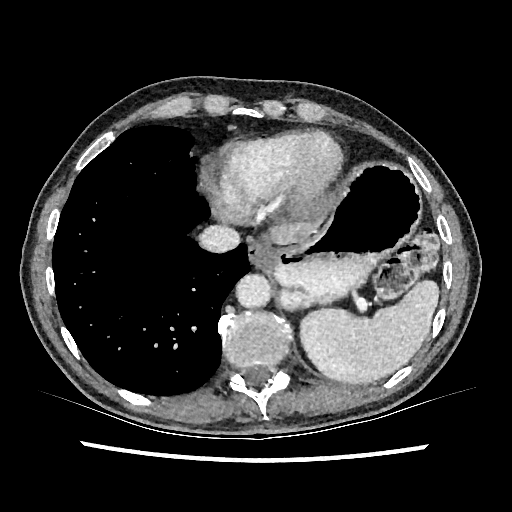
CT slice. Liver. Image size 512x512. Hepatic lesion — (290,197,333,223).
Liver — (294,196,333,204), (272,213,327,243).